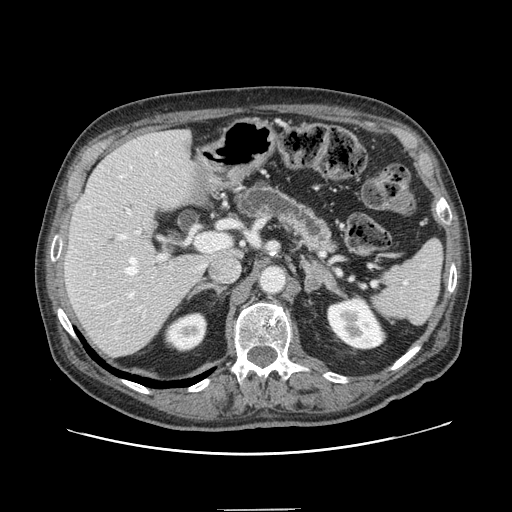

CT scan slice.
pancreas:
  - [233,179,339,254]